Abdomen | Slice index 53 | 512x512 px | Computed tomography
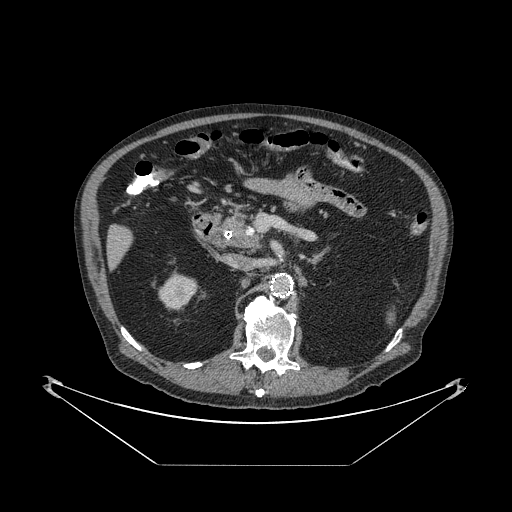

Pancreas at box=[223, 209, 259, 249].
Pancreatic tumor at box=[231, 220, 244, 240].